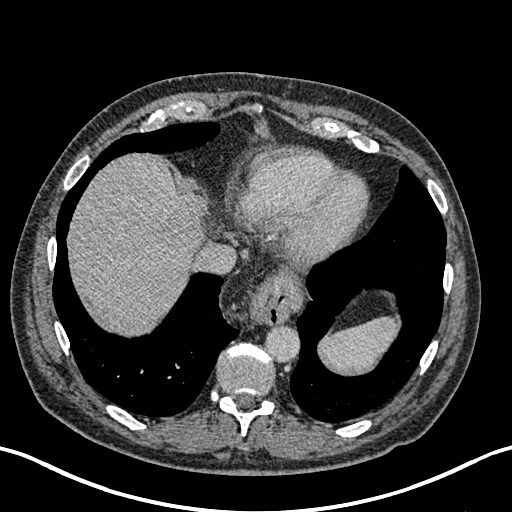
Liver | CT slice

<segmentation>
  <liver>bbox=[69, 153, 203, 333]</liver>
  <focal_liver_lesion>bbox=[182, 197, 206, 223]</focal_liver_lesion>
</segmentation>